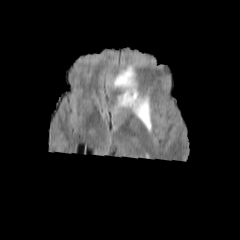
FLAIR magnetic resonance.
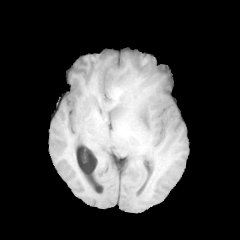
Same slice, T1-weighted MR.
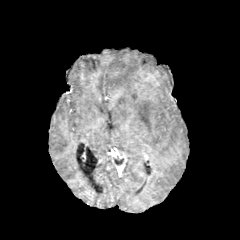
Same slice, post-contrast T1-weighted MR.
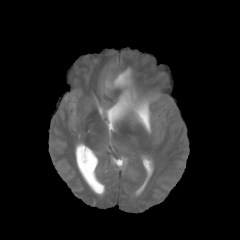
Same slice, T2-weighted MR.
Head. Image size 240x240.
<segmentation>
  <edema><bbox>107, 67, 158, 130</bbox></edema>
</segmentation>